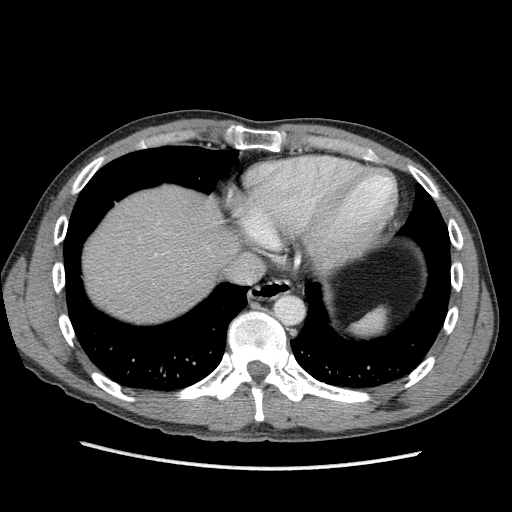
CT
<segmentation>
  <liver>left=82, top=184, right=248, bottom=323</liver>
</segmentation>